CT. Liver. Slice index 136. 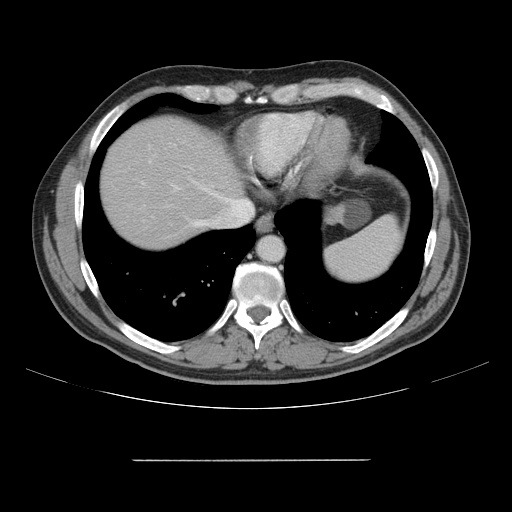 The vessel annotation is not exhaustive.
{
  "hepatic_vessel": [
    "191:220:205:226",
    "192:180:217:196",
    "171:184:178:189",
    "142:182:144:184",
    "187:218:189:220"
  ]
}